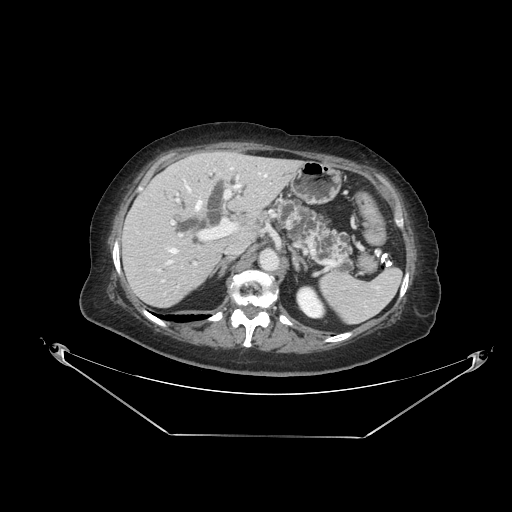

Image size 512x512, CT scan slice
The pancreas is located at x1=275, y1=199, x2=353, y2=271.